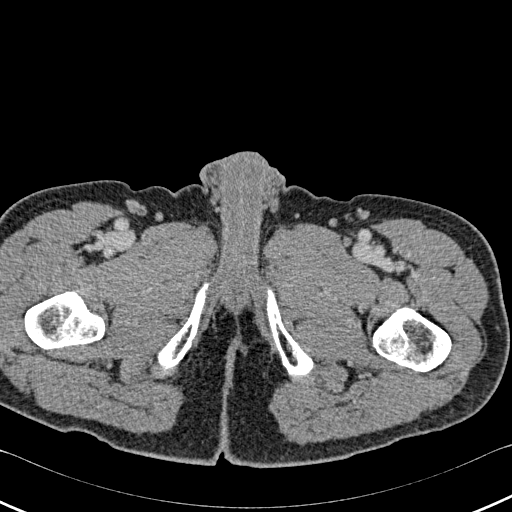
CT scan slice, 512x512
Annotated regions:
• bone: 267,288,313,377; 25,292,104,348; 373,308,450,371; 158,283,208,368